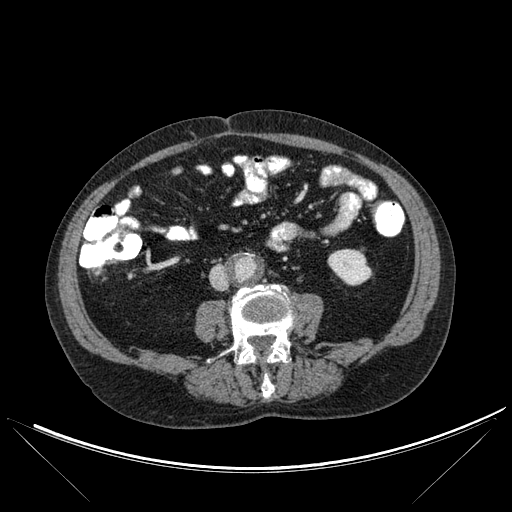 CT image, 512x512 px

Segmented structures:
• bone: (230, 285, 292, 397)
• kidney: (328, 249, 370, 284)